CT scan slice, 512x512 px

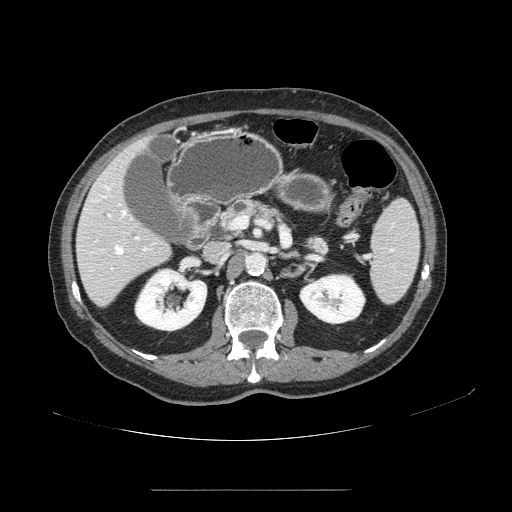 {
  "pancreas": [
    "221 198 328 256"
  ]
}